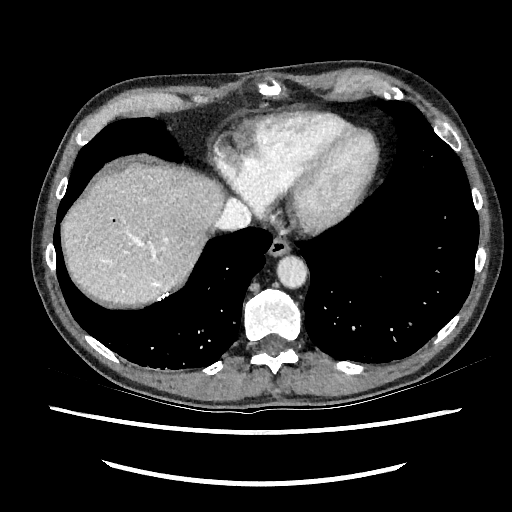 CT image, Liver

Liver: 63, 162, 224, 304.